CT image; Abdomen
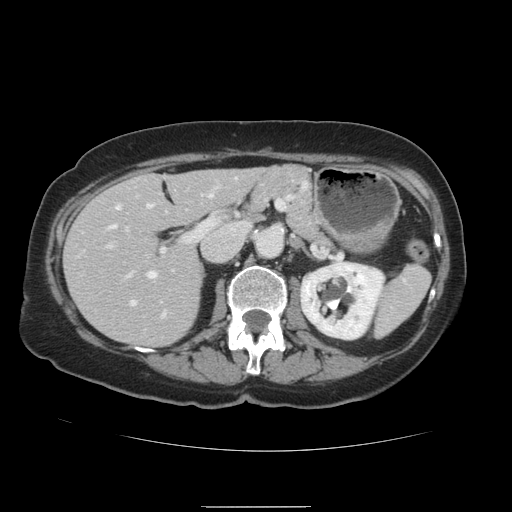
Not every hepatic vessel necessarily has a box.
Hepatic vessel = x1=108 y1=225 x2=115 y2=228, x1=160 y1=248 x2=164 y2=253, x1=126 y1=275 x2=129 y2=277, x1=146 y1=203 x2=153 y2=208, x1=106 y1=244 x2=110 y2=247, x1=130 y1=301 x2=134 y2=305, x1=115 y1=205 x2=119 y2=209, x1=161 y1=313 x2=164 y2=317, x1=201 y1=192 x2=212 y2=197, x1=146 y1=271 x2=154 y2=278, x1=215 y1=186 x2=219 y2=187.